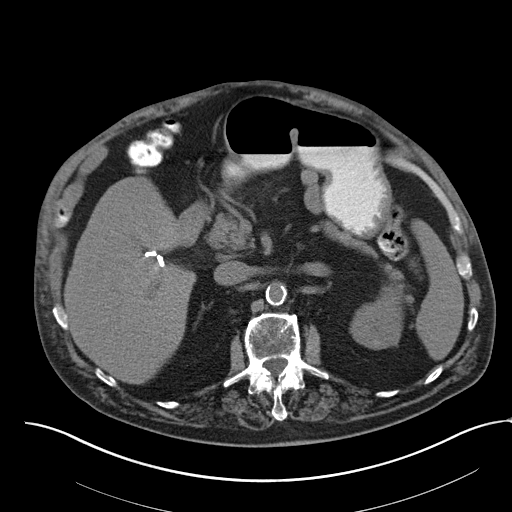
Computed tomography
spleen:
  - [415, 224, 463, 357]